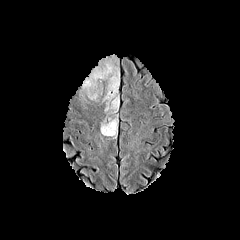
FLAIR MR.
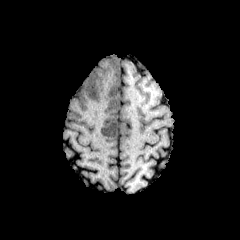
Same slice, T1-weighted MR.
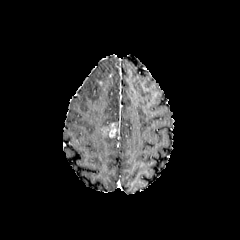
Post-contrast T1-weighted MR image of the same slice.
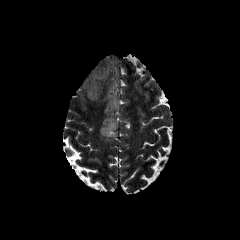
Same slice, T2-weighted MR image.
240x240
enhancing tumor: [x1=102, y1=123, x2=116, y2=137] | edema: [x1=105, y1=69, x2=119, y2=111], [x1=83, y1=63, x2=112, y2=90]